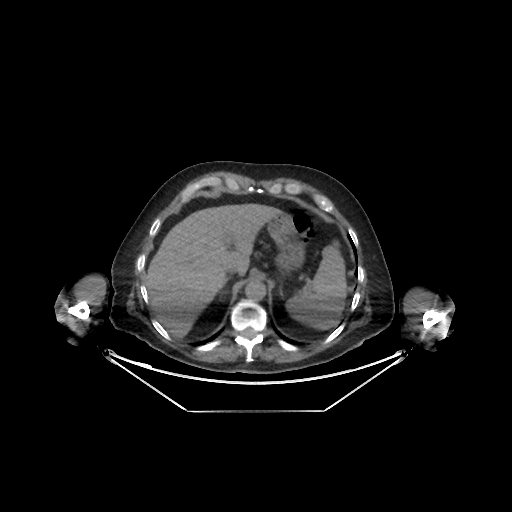
Abdomen | CT image

The liver is at <bbox>143, 204, 277, 337</bbox>.